Image size 512x512. Image width 404 mm. Slice index 133. CT image.
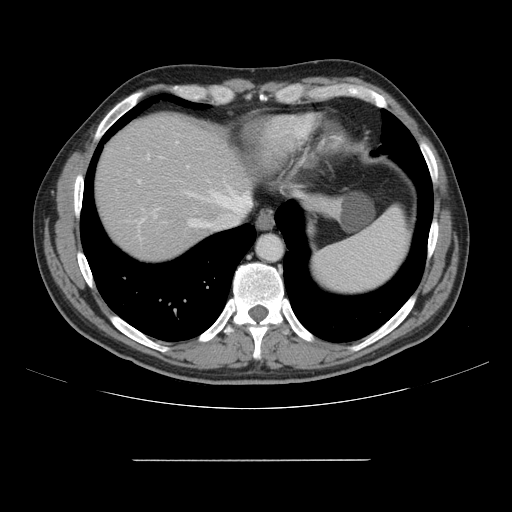
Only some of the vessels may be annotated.
7 hepatic vessel regions are bounded by (152,210,156,217), (147,154,149,159), (138,180,140,181), (230,191,233,193), (138,218,144,226), (188,219,196,226), (176,141,177,142).